512x512 px; Slice 61 of 126; CT
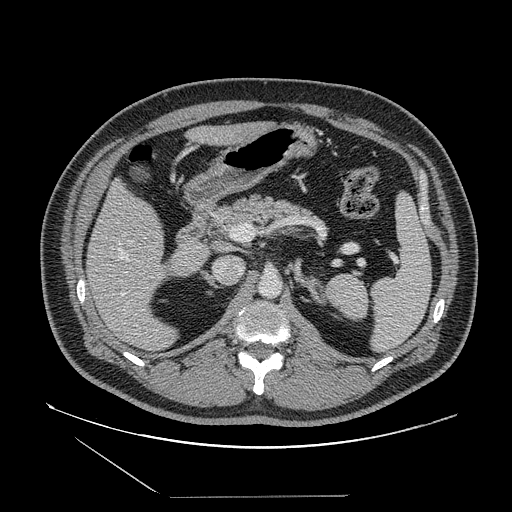
pancreas:
  - 204, 194, 326, 254